Head
FLAIR MR image.
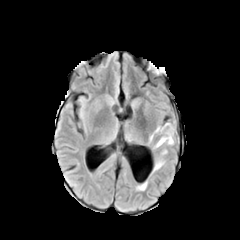
T1-weighted MRI.
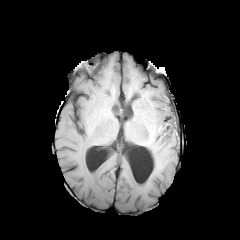
Post-contrast T1-weighted MR image.
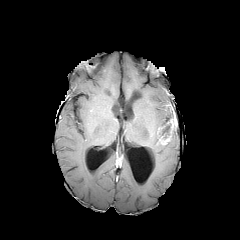
T2-weighted MR image.
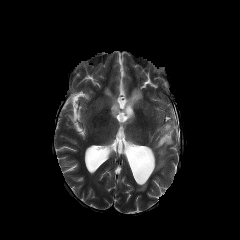
The non-enhancing tumor core lies within <bbox>161, 122, 172, 140</bbox>. The enhancing tumor lies within <bbox>159, 136, 169, 143</bbox>. 2 edema regions are located at <bbox>136, 180, 147, 190</bbox>, <bbox>151, 120, 177, 173</bbox>.